Slice 606 of 683, CT slice
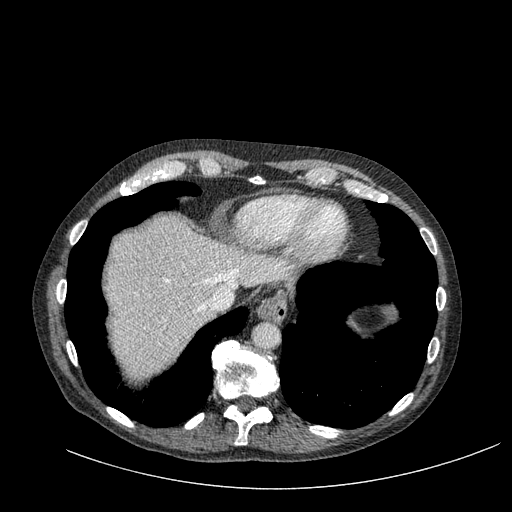 The liver is located at 107,215,296,377.